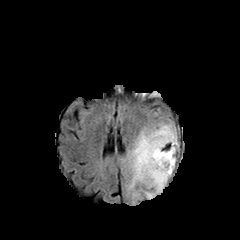
FLAIR MR image.
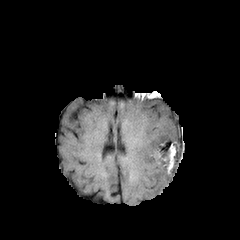
T1-weighted MRI of the same slice.
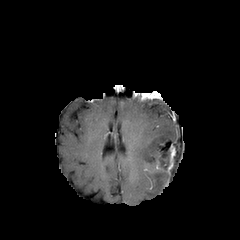
Post-contrast T1-weighted magnetic resonance.
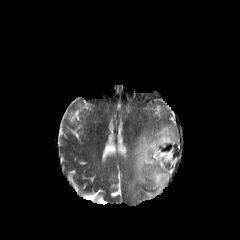
T2-weighted MR image of the same slice.
{"edema": ["bbox(125, 120, 178, 199)"], "enhancing_tumor": ["bbox(168, 146, 175, 173)"]}